Brain, Image size 240x240
FLAIR MR.
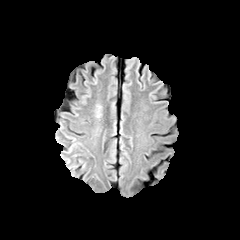
T1-weighted magnetic resonance.
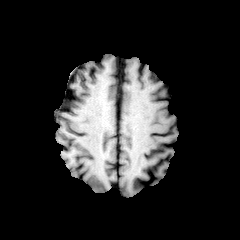
Post-contrast T1-weighted MR image.
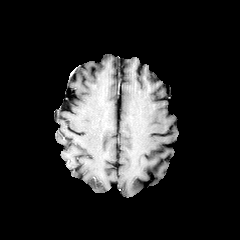
T2-weighted MRI.
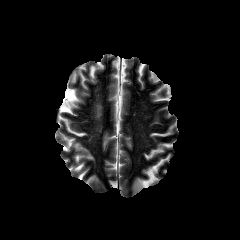
<segmentation>
  <edema>(left=94, top=104, right=101, bottom=118)</edema>
</segmentation>